240x240, Brain, Slice 90 of 155, Field of view 240 mm wide, 1.00 mm slice spacing
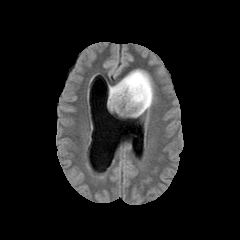
FLAIR MR image.
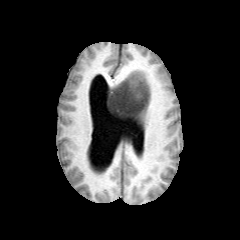
T1-weighted MRI of the same slice.
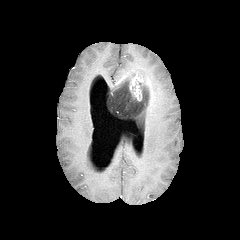
Same slice, post-contrast T1-weighted MR image.
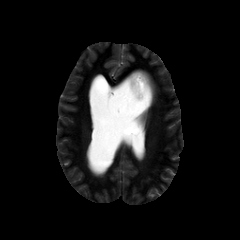
T2-weighted magnetic resonance.
The enhancing tumor is located at {"x1": 128, "y1": 71, "x2": 152, "y2": 101}. The non-enhancing tumor core appears at {"x1": 107, "y1": 80, "x2": 149, "y2": 121}. The edema is located at {"x1": 108, "y1": 68, "x2": 160, "y2": 116}.